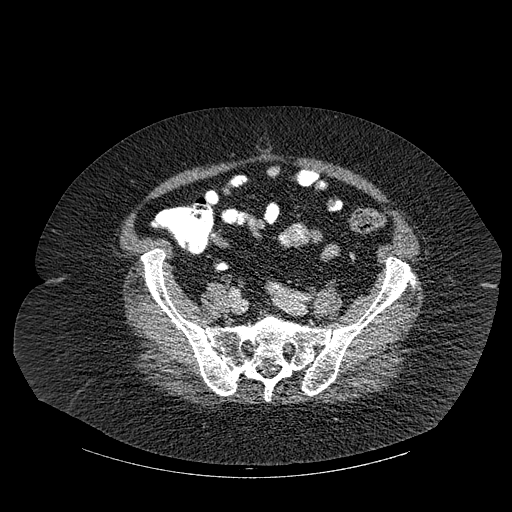

CT slice

{
  "bone": [
    "[x1=141, y1=249, x2=415, y2=401]"
  ]
}